CT 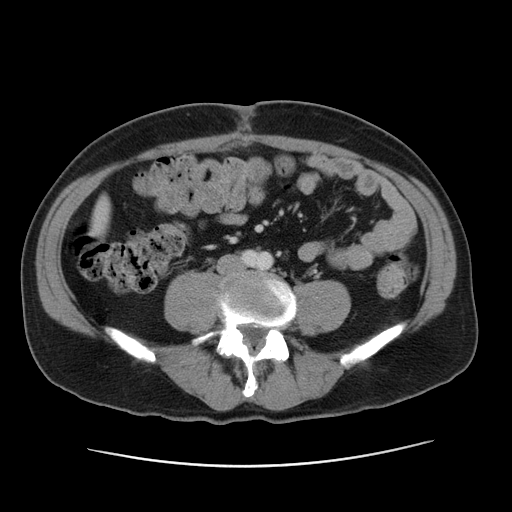
The liver appears at (x1=94, y1=202, x2=107, y2=234).